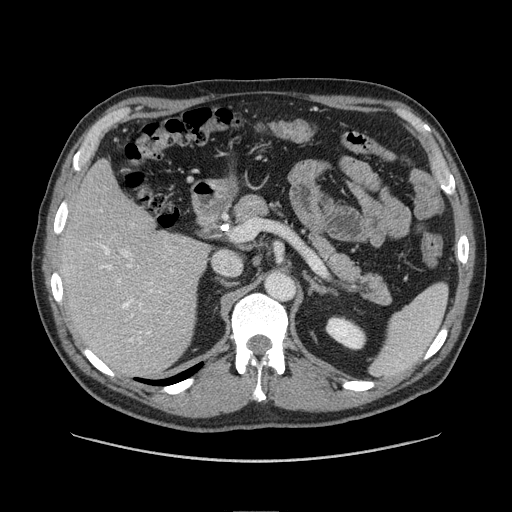

CT scan slice
Pancreas = <bbox>298, 227, 394, 309</bbox>, <bbox>231, 192, 281, 223</bbox>.